FLAIR MRI.
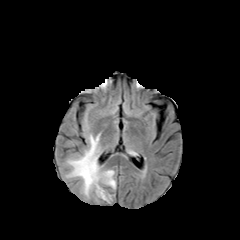
T1-weighted MR.
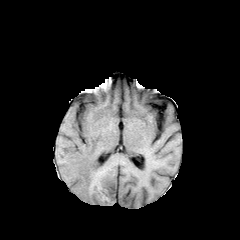
Post-contrast T1-weighted magnetic resonance.
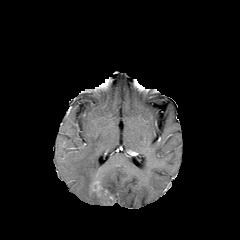
T2-weighted magnetic resonance.
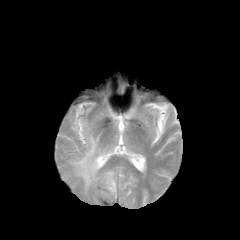
edema: [66, 119, 116, 202]